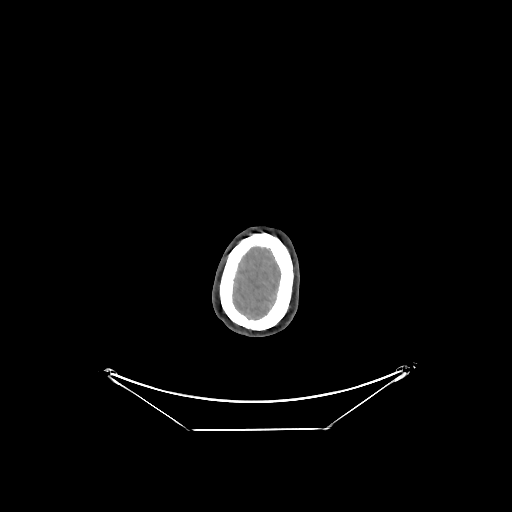

CT image | Brain

<segmentation>
  <brain>(233, 247, 280, 319)</brain>
</segmentation>